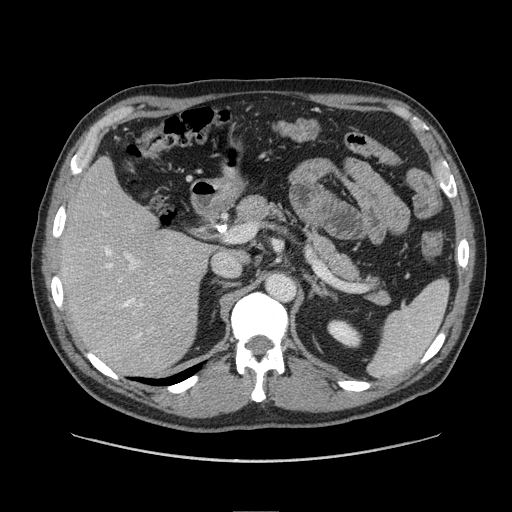
Computed tomography
Pancreas — x1=232, y1=192, x2=393, y2=308.